FLAIR MR image.
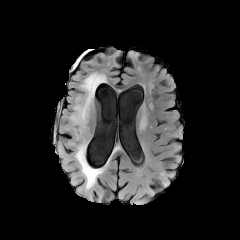
T1-weighted MRI.
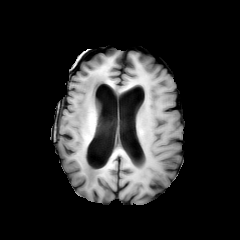
Post-contrast T1-weighted magnetic resonance.
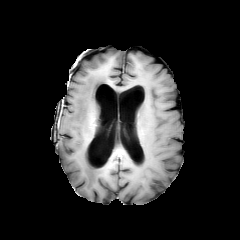
T2-weighted MR image.
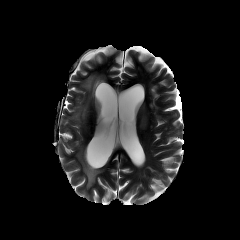
Head; Image size 240x240
Edema at box(74, 143, 102, 189); box(72, 74, 104, 121).